Brain | 240x240 px
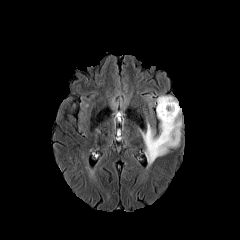
FLAIR MRI.
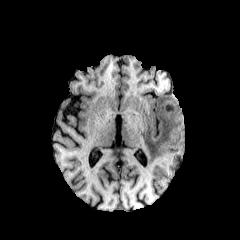
T1-weighted magnetic resonance of the same slice.
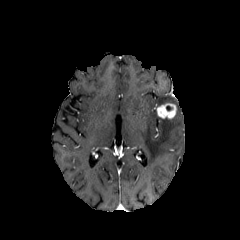
Post-contrast T1-weighted MR.
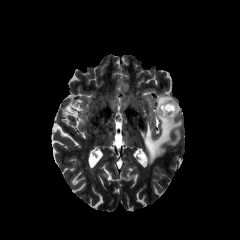
T2-weighted MRI.
The enhancing tumor appears at [157, 103, 176, 120]. 2 edema regions are bounded by [157, 95, 176, 106], [139, 107, 183, 166].